Image size 240x240; Head
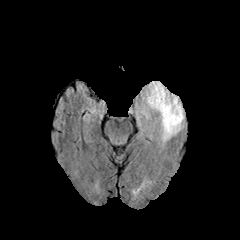
FLAIR MRI.
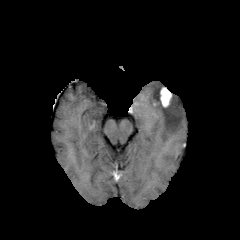
T1-weighted MR image.
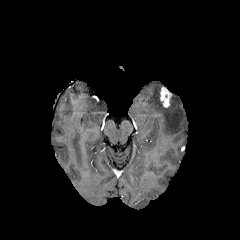
Same slice, post-contrast T1-weighted MR.
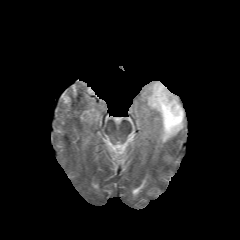
T2-weighted MR image.
The edema is at 130, 81, 184, 144. The enhancing tumor is at 159, 86, 172, 107.